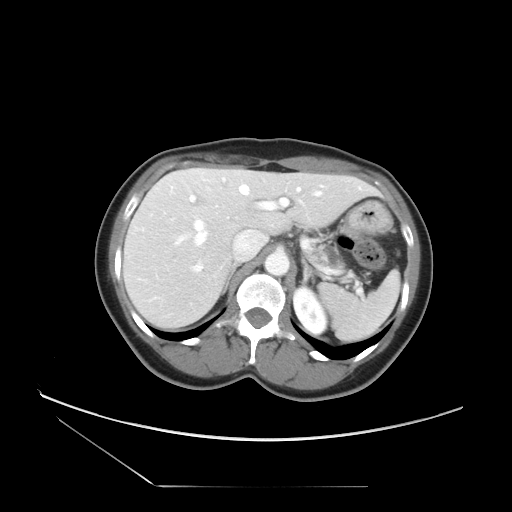
CT slice

pancreas:
  - (306, 247, 337, 270)